CT image. Image width 351 mm. Thorax. 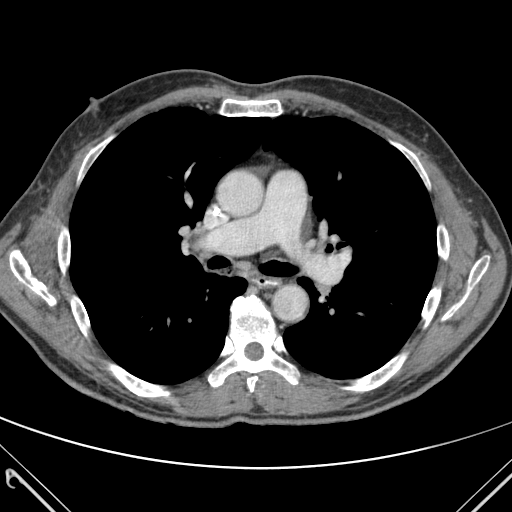
Bone: bounding box [345, 355, 405, 390], [442, 256, 489, 319], [208, 295, 297, 391], [71, 297, 89, 335], [58, 229, 70, 272], [437, 226, 449, 259], [110, 365, 168, 396], [10, 251, 55, 305], [422, 288, 440, 326], [79, 137, 111, 177], [393, 142, 428, 182], [218, 99, 285, 116].
Lung: bounding box [70, 107, 436, 384].